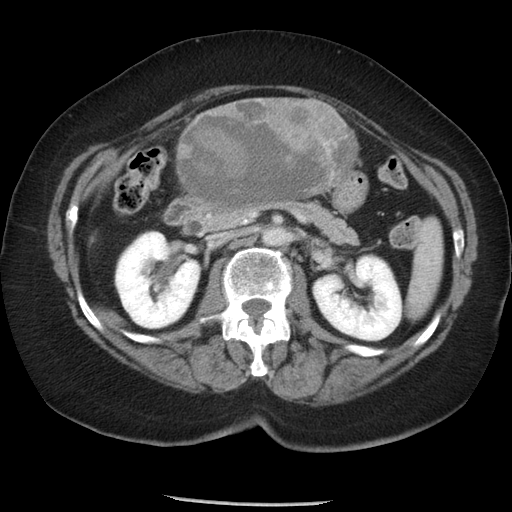 Abdomen | CT
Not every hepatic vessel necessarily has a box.
liver tumor: 180 99 354 202